Slice 29 of 110 | Image width 366 mm | CT slice
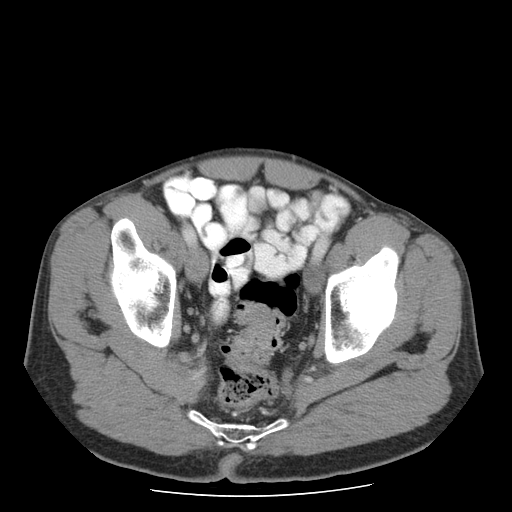

Colon tumor at <bbox>226, 302, 286, 372</bbox>.